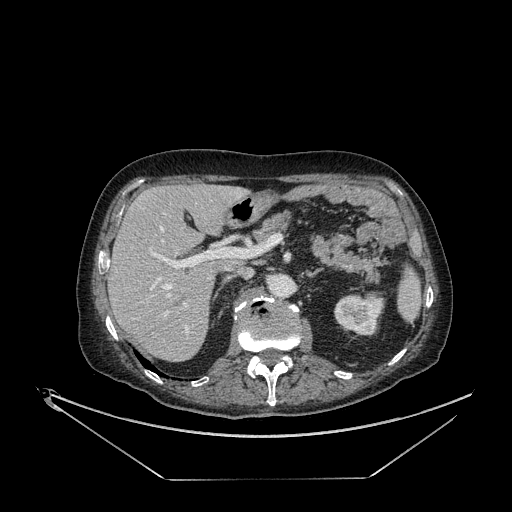 CT; Abdomen; 512x512
The kidney is bounded by [x1=334, y1=294, x2=383, y2=334]. The liver appears at [x1=108, y1=184, x2=249, y2=361].